Slice index 108
FLAIR MRI.
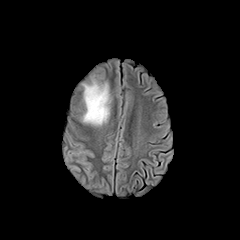
T1-weighted MR image.
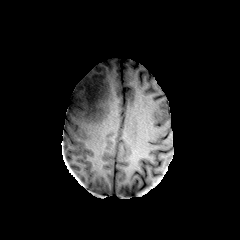
Post-contrast T1-weighted MR.
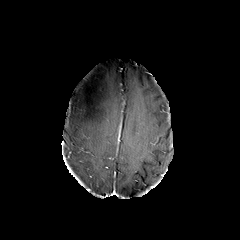
T2-weighted MR.
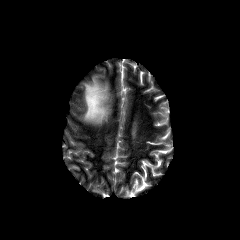
Findings:
• edema: (80,78,111,128)